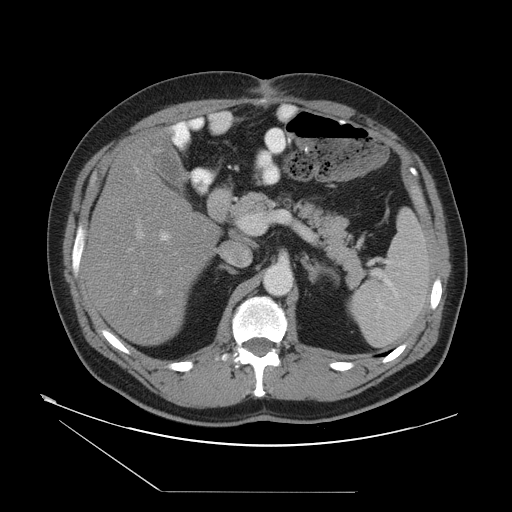

Computed tomography, Liver
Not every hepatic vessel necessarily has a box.
Hepatic vessel — 127,249,132,251; 133,290,135,293; 156,290,161,294; 136,221,142,238; 160,233,169,244; 152,150,158,153.